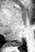

MRI slice | Medial temporal lobe | 35x52 px

The posterior hippocampus appears at <bbox>9, 40, 22, 46</bbox>.